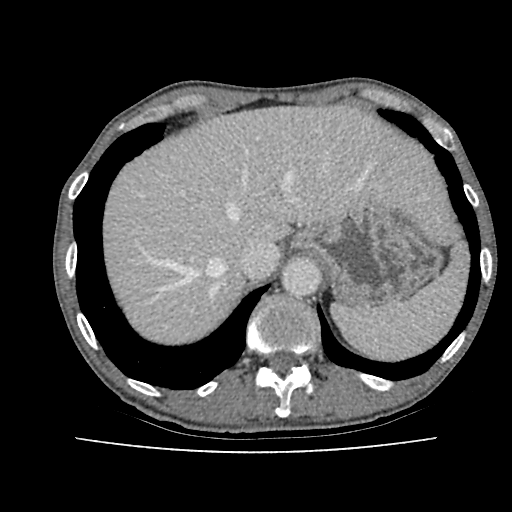

512x512 px, CT, Abdomen

Liver — (x1=102, y1=106, x2=452, y2=342).